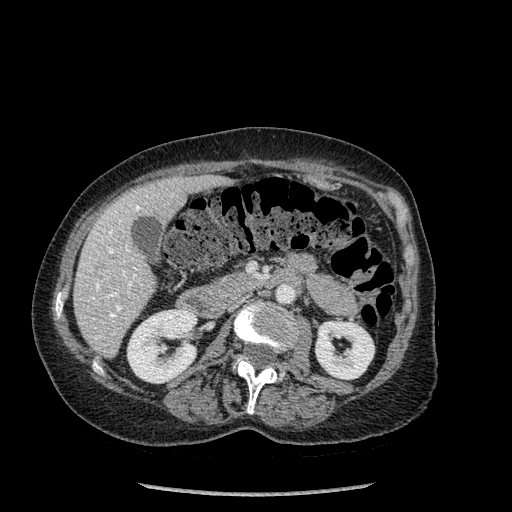 CT image
liver:
  - (left=73, top=175, right=233, bottom=355)
bone:
  - (left=233, top=357, right=284, bottom=413)
  - (left=93, top=362, right=102, bottom=374)
  - (left=234, top=301, right=298, bottom=352)
  - (left=55, top=292, right=63, bottom=318)
kidney:
  - (left=315, top=322, right=374, bottom=379)
  - (left=127, top=309, right=196, bottom=382)